Computed tomography. Field of view 339 mm wide, 0.80 mm slice spacing. Abdomen.

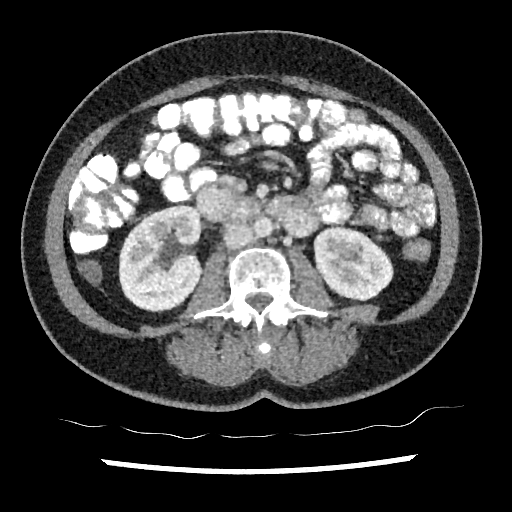 2 kidney regions are bounded by 120,206,200,310; 315,228,392,299.